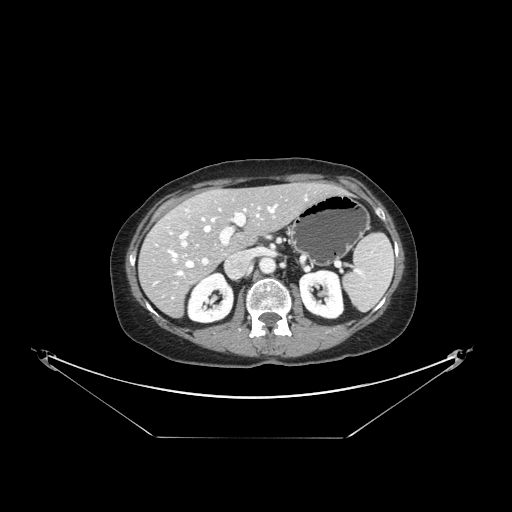
Abdomen; CT scan slice; 512x512

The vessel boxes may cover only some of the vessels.
Hepatic vessel = 221, 229, 230, 243; 182, 241, 185, 245; 205, 226, 209, 230; 180, 233, 186, 238; 268, 207, 273, 211; 234, 213, 244, 224; 203, 259, 206, 263.